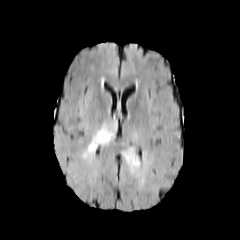
FLAIR magnetic resonance.
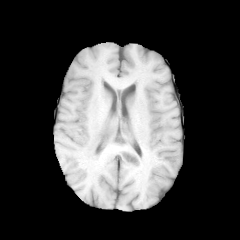
T1-weighted MR image.
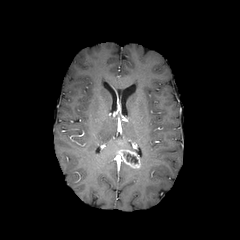
Same slice, post-contrast T1-weighted magnetic resonance.
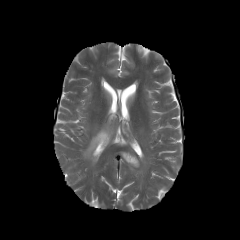
T2-weighted MRI of the same slice.
Brain | Image size 240x240
Edema — (x1=83, y1=123, x2=113, y2=162).
Enhancing tumor — (x1=118, y1=149, x2=140, y2=168).
Non-enhancing tumor core — (x1=123, y1=151, x2=138, y2=164).